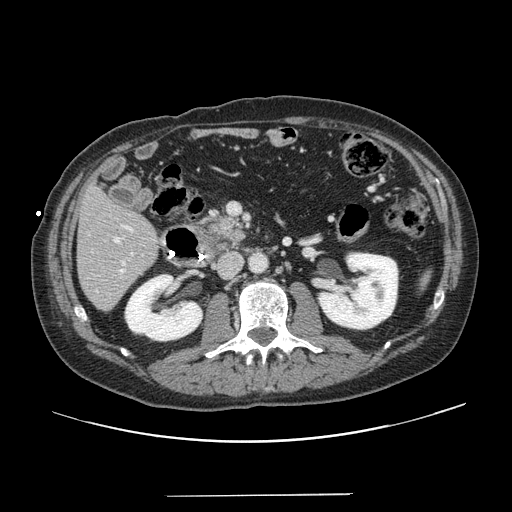 Abdomen; 512x512; CT scan slice

pancreas: x1=201 y1=215 x2=248 y2=249 | pancreatic tumor: x1=200 y1=226 x2=223 y2=248